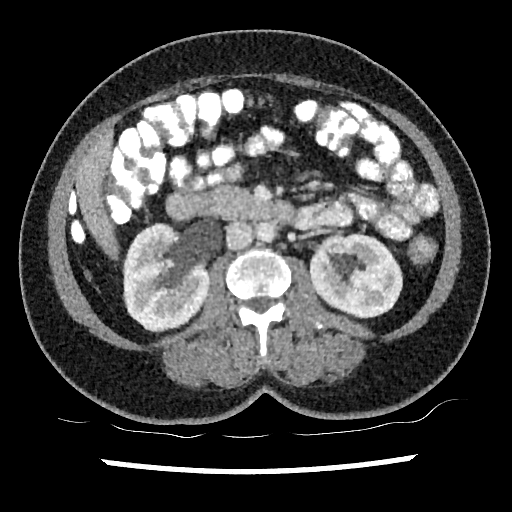
CT image.
Annotated regions:
• liver: {"x1": 77, "y1": 133, "x2": 114, "y2": 252}
• kidney: {"x1": 124, "y1": 224, "x2": 208, "y2": 330}, {"x1": 310, "y1": 235, "x2": 401, "y2": 316}